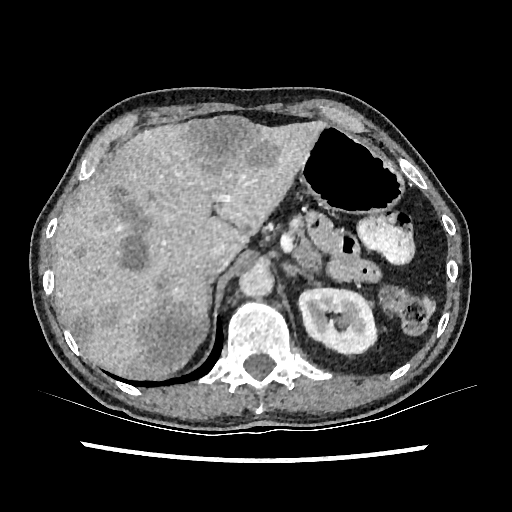
CT image. Abdomen.
liver:
  - 54 122 327 377
liver_lesion:
  - 109 186 152 272
  - 74 247 85 258
  - 130 274 204 376
  - 99 308 117 325
  - 180 117 278 174
  - 70 315 93 341
  - 253 213 259 225
  - 147 190 155 201
kidney:
  - 299 288 376 353